Slice index 123. Image size 240x240.
FLAIR magnetic resonance.
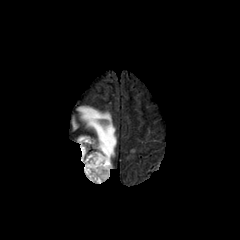
T1-weighted MR.
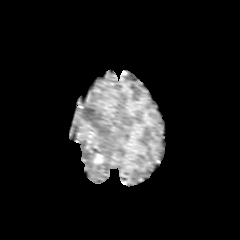
Post-contrast T1-weighted MR image.
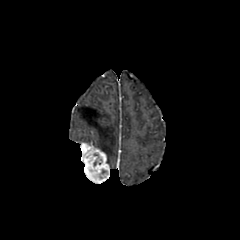
T2-weighted MRI.
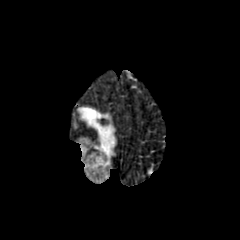
Edema: (x1=77, y1=106, x2=116, y2=165).
Enhancing tumor: (x1=78, y1=139, x2=111, y2=183).